FLAIR MR image.
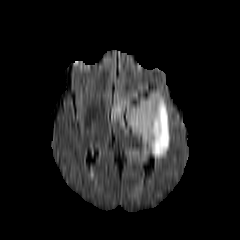
T1-weighted MRI.
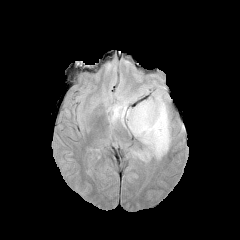
Post-contrast T1-weighted MR.
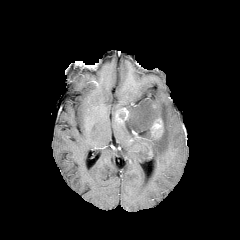
T2-weighted MRI.
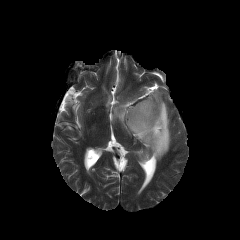
Brain
enhancing_tumor:
  - bbox=[116, 108, 128, 122]
  - bbox=[152, 118, 163, 134]
edema:
  - bbox=[111, 90, 170, 161]